512x512 px | CT scan slice | Abdomen

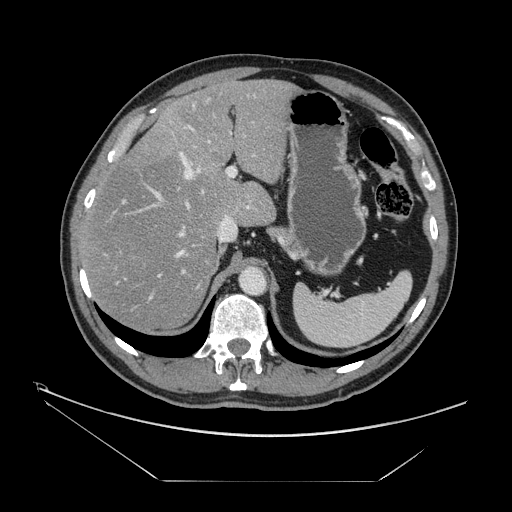 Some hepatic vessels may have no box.
<segmentation>
  <hepatic_vessel><bbox>197, 169, 199, 171</bbox>, <bbox>179, 152, 193, 178</bbox>, <bbox>186, 204, 188, 206</bbox>, <bbox>181, 233, 183, 235</bbox>, <bbox>189, 127, 192, 129</bbox>, <bbox>178, 251, 182, 255</bbox>, <bbox>155, 193, 159, 196</bbox>, <bbox>226, 167, 235, 176</bbox></hepatic_vessel>
</segmentation>